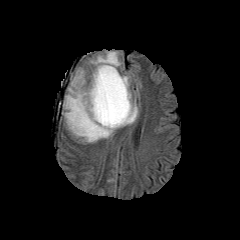
FLAIR magnetic resonance.
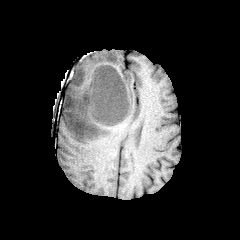
T1-weighted magnetic resonance.
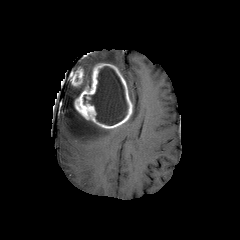
Post-contrast T1-weighted MR.
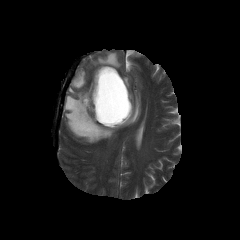
T2-weighted MRI of the same slice.
The non-enhancing tumor core appears at 90:66:127:125. 2 enhancing tumor regions are bounded by 74:63:132:128, 71:66:86:86. 3 edema regions are located at 80:61:88:83, 62:75:139:142, 88:50:123:68.